T2-weighted MR image.
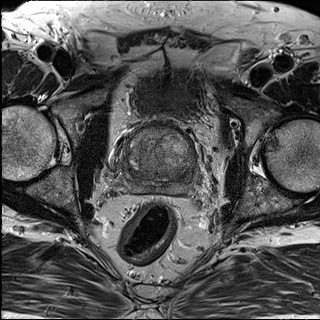
ADC MRI.
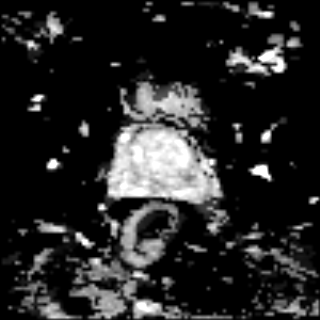
Image size 320x320, Pelvis
Prostate peripheral zone — (128,168,192,193).
Prostate transition zone — (126,131,192,184).